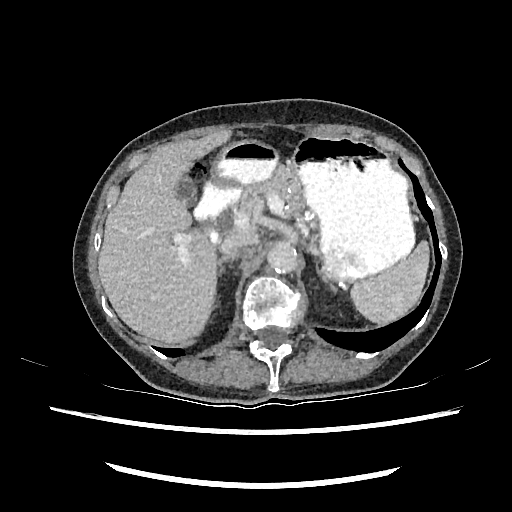 CT image
liver: left=99, top=131, right=229, bottom=342